Liver. Slice 94/134. Computed tomography. 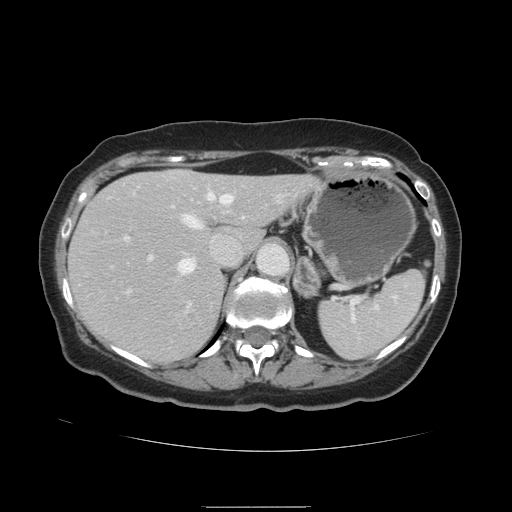

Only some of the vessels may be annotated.
Findings:
* hepatic vessel: <bbox>186, 302, 190, 308</bbox>, <bbox>124, 237, 128, 240</bbox>, <bbox>127, 290, 129, 292</bbox>, <bbox>147, 256, 151, 260</bbox>, <bbox>180, 215, 200, 227</bbox>, <bbox>205, 190, 213, 199</bbox>, <bbox>219, 194, 232, 204</bbox>, <bbox>177, 259, 193, 273</bbox>